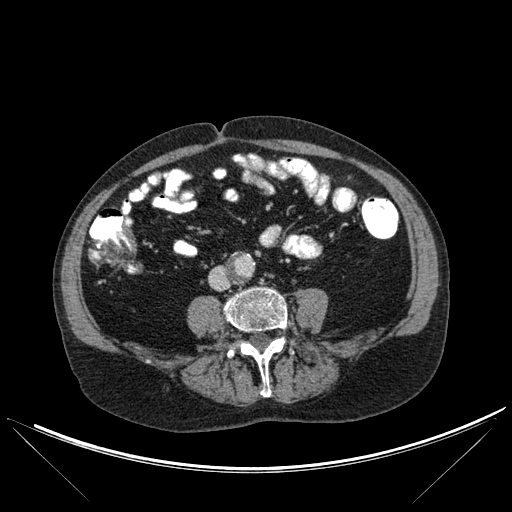
512x512; Computed tomography
Bone = left=224, top=288, right=287, bottom=331; left=227, top=337, right=285, bottom=396.